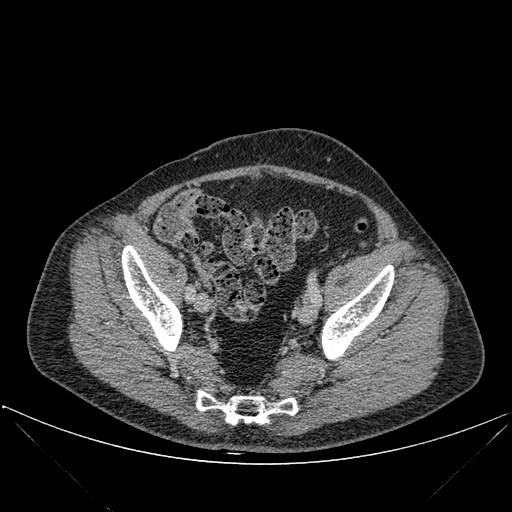 CT scan slice, 512x512 px
3 bone regions appear at 322, 265, 393, 359; 196, 390, 297, 425; 122, 245, 181, 351.